Head.
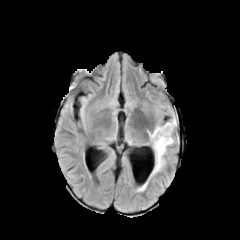
FLAIR MRI.
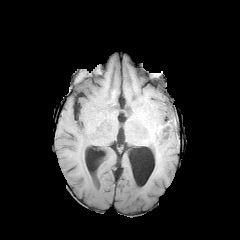
Same slice, T1-weighted MRI.
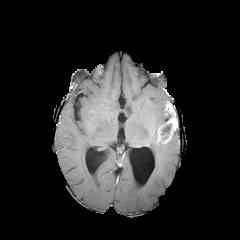
Same slice, post-contrast T1-weighted MR.
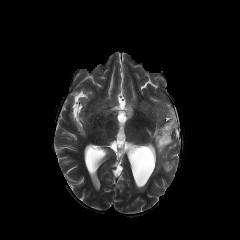
Same slice, T2-weighted MR image.
{"non-enhancing_tumor_core": ["left=161, top=124, right=171, bottom=139"], "edema": ["left=146, top=116, right=176, bottom=175"], "enhancing_tumor": ["left=157, top=130, right=170, bottom=143", "left=168, top=104, right=177, bottom=129"]}